512x512. Field of view 344 mm wide, 0.80 mm slice spacing. Slice index 338. CT scan slice. 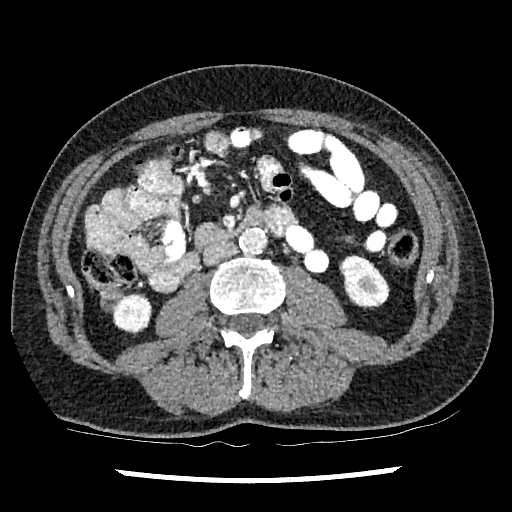

Segmented structures:
• kidney: {"x1": 342, "y1": 257, "x2": 387, "y2": 305}, {"x1": 114, "y1": 296, "x2": 150, "y2": 330}